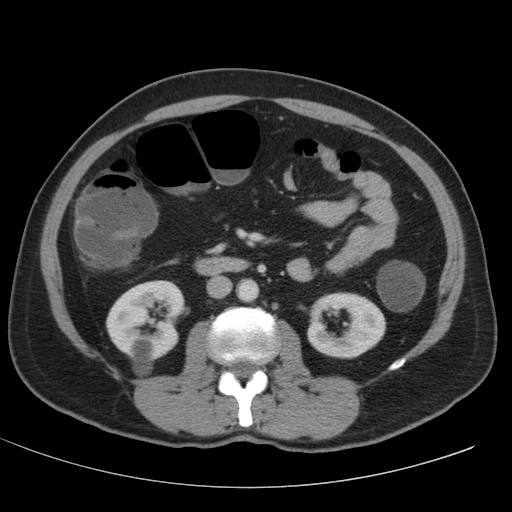

CT image; Abdomen
kidney: [307,293,384,357], [106,281,183,359]